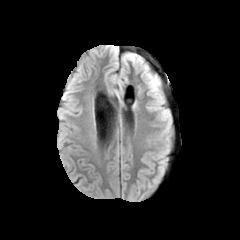
FLAIR MR image.
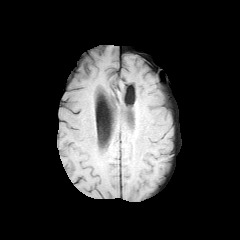
Same slice, T1-weighted MR image.
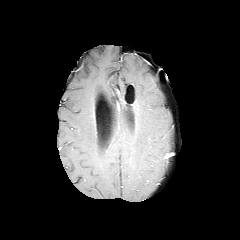
Same slice, post-contrast T1-weighted MR.
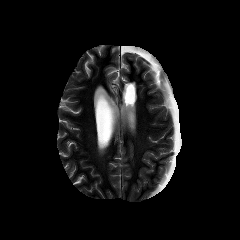
T2-weighted MR image of the same slice.
Image size 240x240, Brain
edema: bbox(143, 63, 169, 120)